Slice 259 of 391, CT
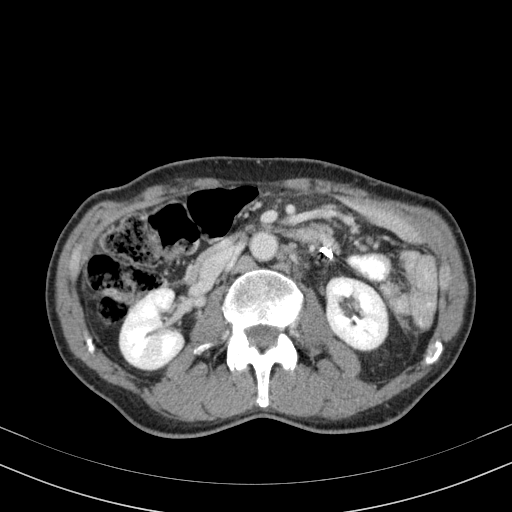
Kidney: bounding box {"x1": 120, "y1": 289, "x2": 182, "y2": 368}, {"x1": 327, "y1": 278, "x2": 386, "y2": 349}.